CT scan slice, Abdomen 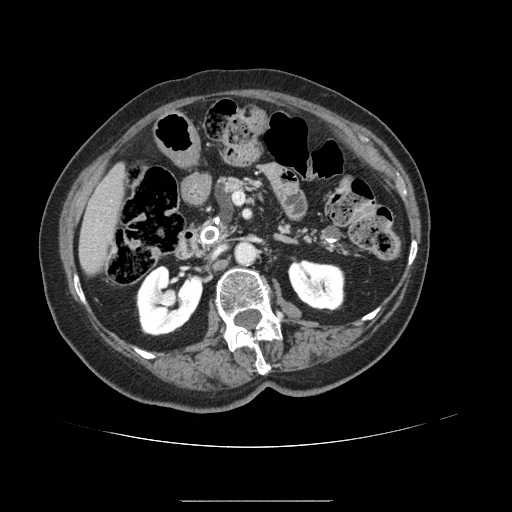
The pancreas is at (199,177,260,244).